Slice index 456 | Image size 512x512 | CT scan slice

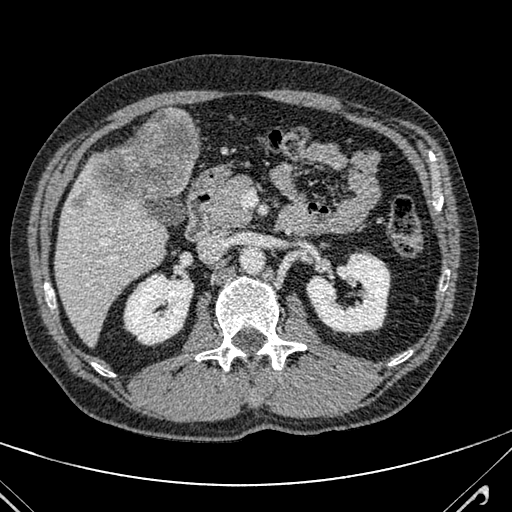 {"liver": ["<box>55,159,166,346</box>", "<box>174,162,194,193</box>"], "hepatic_lesion": ["<box>73,110,196,208</box>"]}